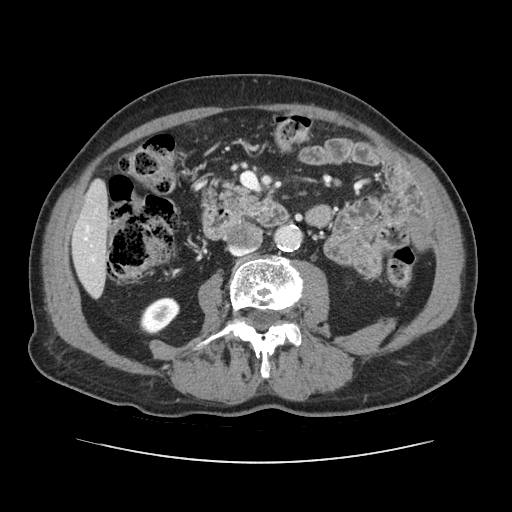
512x512 px | Computed tomography

pancreas: (239, 195, 265, 216)